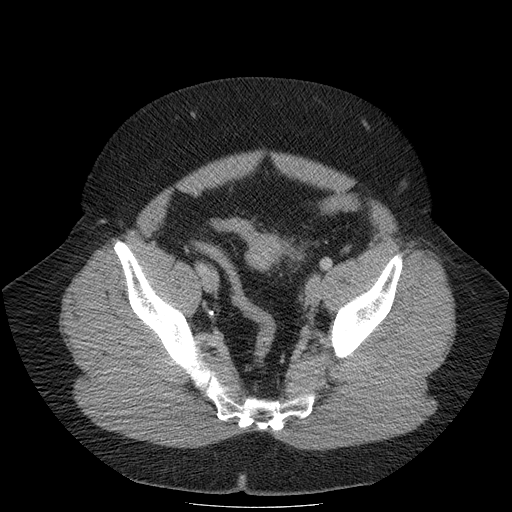
CT scan slice

colon_tumor:
  - x1=244, y1=236, x2=282, y2=268